CT scan slice.
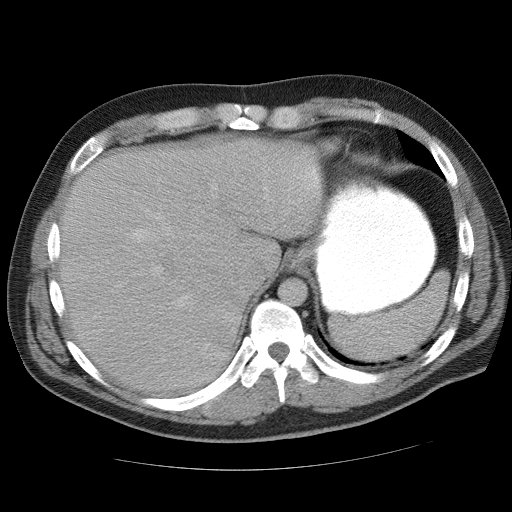
Spleen: x1=328, y1=271, x2=448, y2=360.